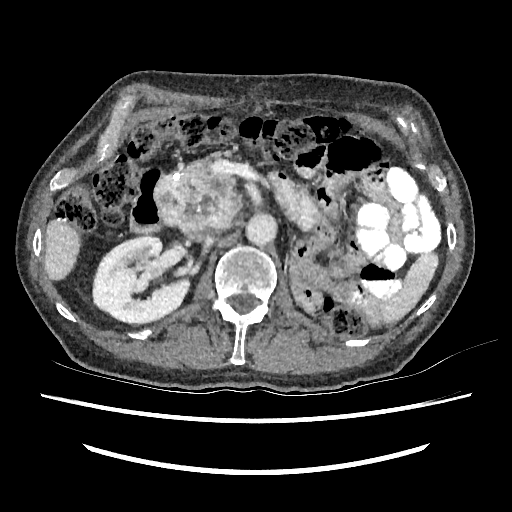

CT image

<segmentation>
  <liver>bbox(45, 221, 79, 279)</liver>
  <kidney>bbox(93, 237, 188, 322)</kidney>
</segmentation>